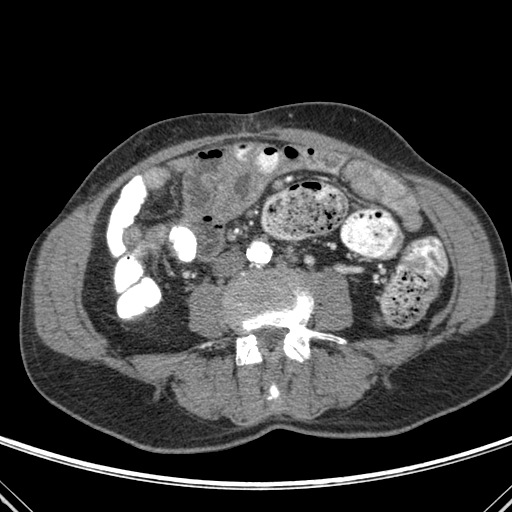
Computed tomography | Image size 512x512
Segmented structures:
• bone: 268 382 279 401, 226 272 344 365